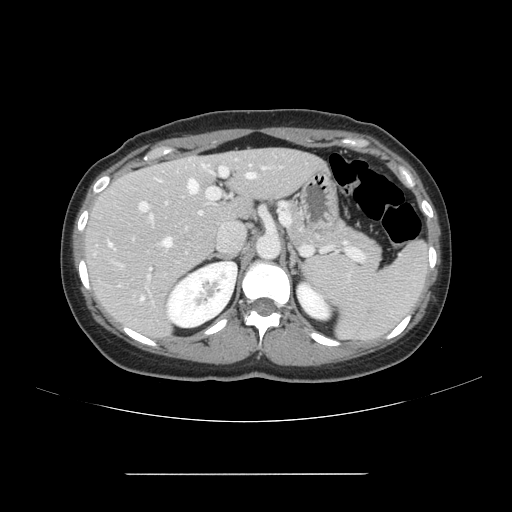
Computed tomography | 512x512
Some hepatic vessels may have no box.
<segmentation>
  <hepatic_vessel>bbox(141, 297, 143, 300); bbox(246, 172, 255, 178); bbox(219, 166, 228, 176); bbox(140, 202, 147, 211); bbox(150, 214, 152, 219); bbox(163, 237, 171, 246); bbox(203, 164, 208, 167); bbox(188, 179, 198, 193); bbox(207, 187, 220, 199); bbox(108, 242, 112, 246); bbox(200, 212, 202, 213); bbox(262, 167, 265, 168)</hepatic_vessel>
</segmentation>